Image size 240x240, Slice 56 of 155, Head
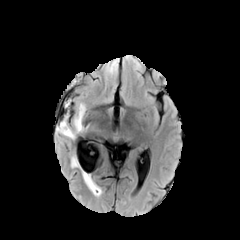
FLAIR MR image.
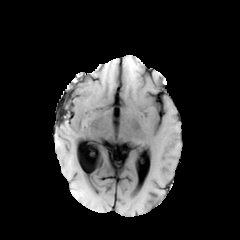
T1-weighted magnetic resonance.
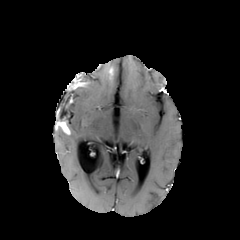
Post-contrast T1-weighted MR image.
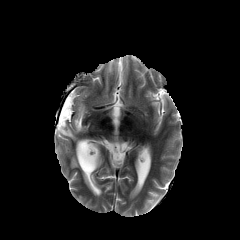
T2-weighted MR image.
Enhancing tumor = (56,119,69,133).
Edema = (56,102,85,139), (71,156,79,167), (82,171,101,195).